FLAIR magnetic resonance.
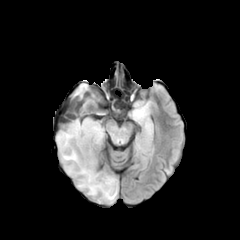
T1-weighted MR image.
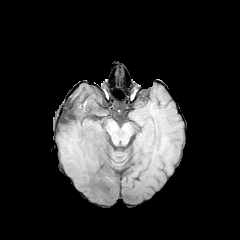
Post-contrast T1-weighted MR image.
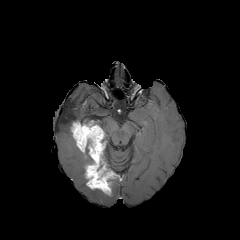
T2-weighted MR image.
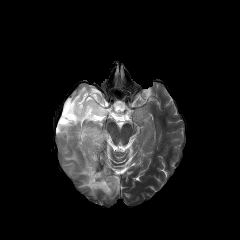
Head
Edema at left=57, top=126, right=83, bottom=177; left=61, top=98, right=97, bottom=124; left=130, top=103, right=147, bottom=121; left=74, top=84, right=88, bottom=98; left=78, top=178, right=118, bottom=199.
Non-enhancing tumor core at left=80, top=148, right=92, bottom=166; left=65, top=112, right=93, bottom=126; left=110, top=172, right=117, bottom=193; left=97, top=145, right=111, bottom=172.
Enhancing tumor at left=70, top=120, right=115, bottom=195.